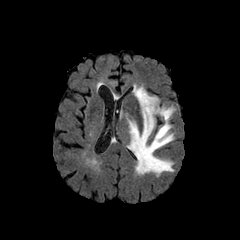
FLAIR MRI.
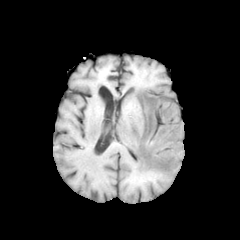
T1-weighted MRI of the same slice.
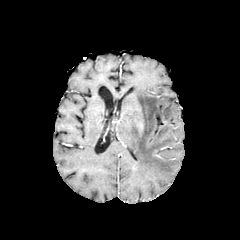
Post-contrast T1-weighted MR.
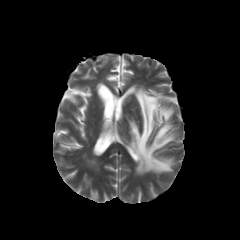
T2-weighted MR image of the same slice.
The edema lies within (126, 84, 176, 175).